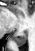

MRI slice
- posterior hippocampus: box=[14, 33, 26, 46]